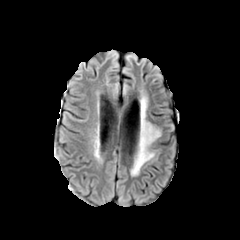
FLAIR MR.
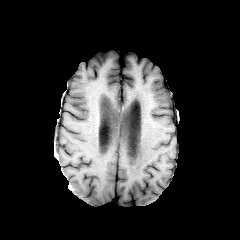
T1-weighted MRI of the same slice.
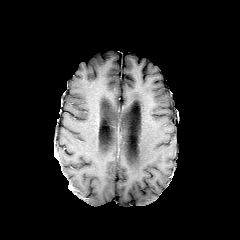
Same slice, post-contrast T1-weighted MR.
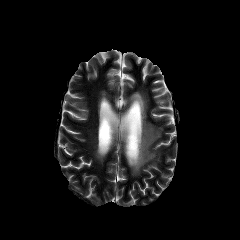
Same slice, T2-weighted magnetic resonance.
Edema: bounding box 132:96:160:175.